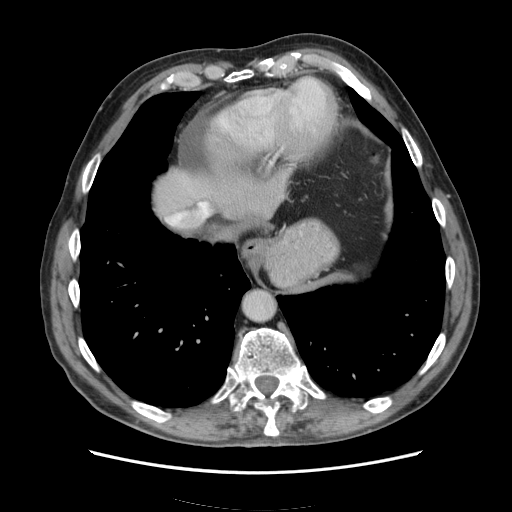

512x512 px. Abdomen. CT image.
Annotated regions:
- spleen: 354, 264, 369, 277